Abdomen | Computed tomography 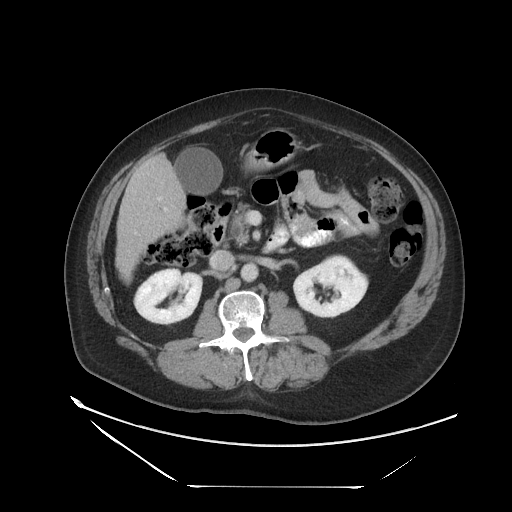

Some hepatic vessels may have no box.
Hepatic vessel = [x1=164, y1=208, x2=167, y2=211].